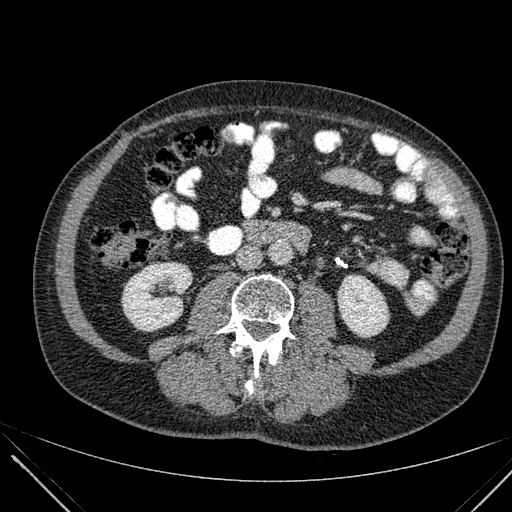
CT scan slice; Abdomen
Kidney: bounding box rect(338, 276, 388, 336); rect(122, 263, 191, 330).